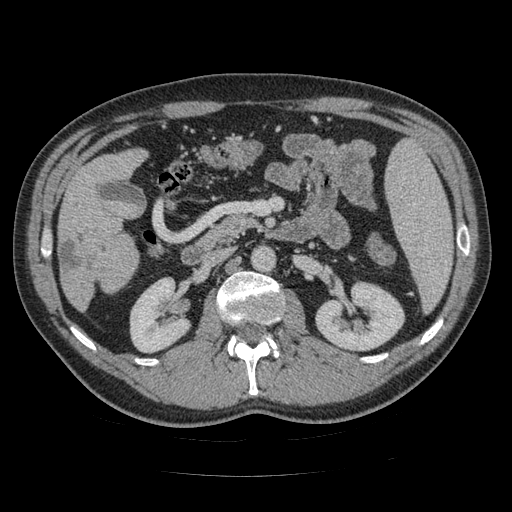
Abdomen, Computed tomography
Pancreas at <bbox>200, 214, 255, 246</bbox>.